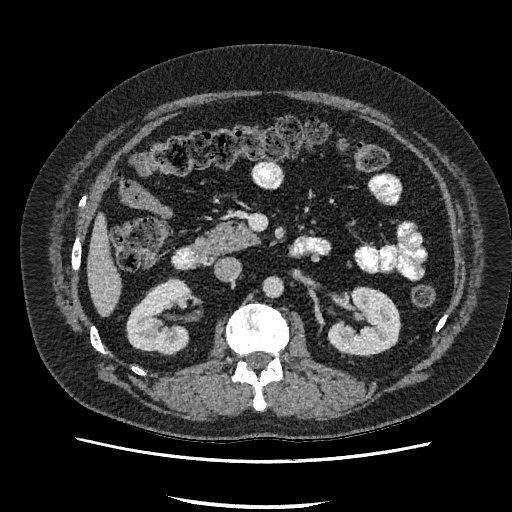
CT image. Kidney — box=[329, 288, 399, 354]; box=[127, 280, 188, 352].
Liver — box=[88, 216, 121, 315].